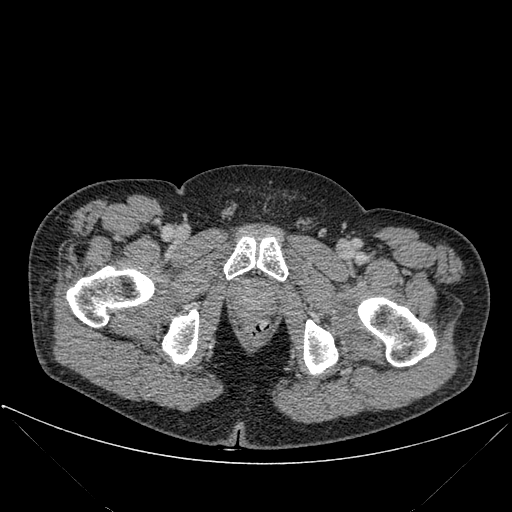 512x512, Computed tomography
5 bone regions are bounded by (x1=304, y1=320, x2=337, y2=374), (x1=66, y1=266, x2=154, y2=327), (x1=162, y1=309, x2=198, y2=363), (x1=358, y1=297, x2=436, y2=366), (x1=224, y1=236, x2=288, y2=280).